CT scan slice. Field of view 411x411 mm. Slice index 164.

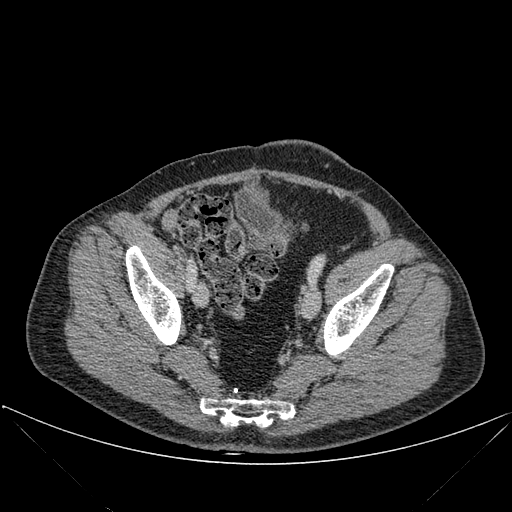 3 bone regions are bounded by x1=126, y1=246, x2=180, y2=344; x1=200, y1=398, x2=295, y2=428; x1=324, y1=264, x2=393, y2=355.